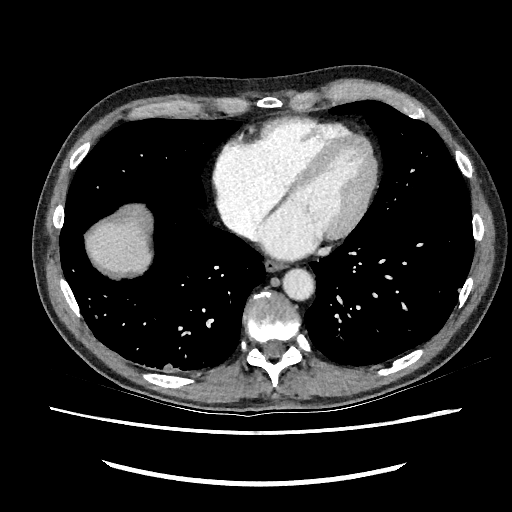
CT slice. The liver is at [87, 218, 150, 271].